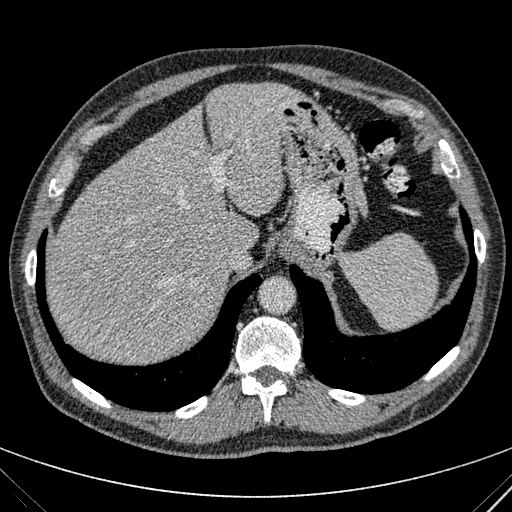

CT scan slice
Liver — box(352, 178, 366, 216); box(205, 83, 305, 216); box(46, 103, 259, 362).